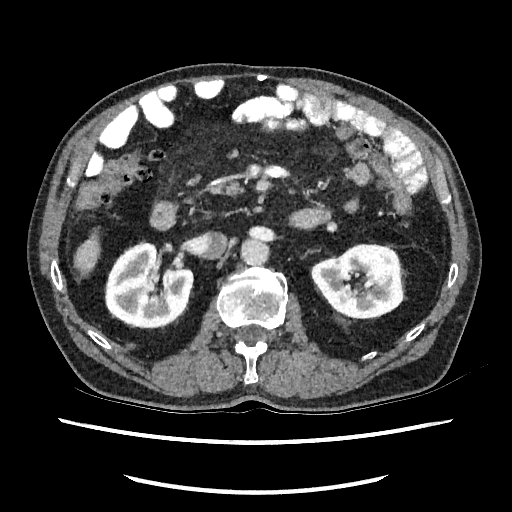 CT; 512x512
<segmentation>
  <liver>76:238:96:271</liver>
  <kidney>311:244:403:318, 105:242:193:327</kidney>
</segmentation>